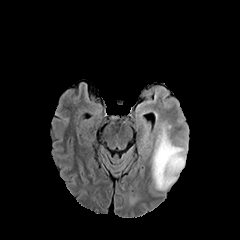
FLAIR magnetic resonance.
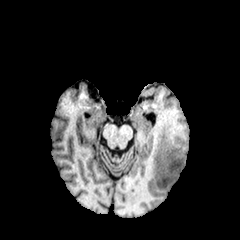
T1-weighted magnetic resonance.
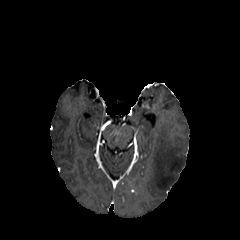
Same slice, post-contrast T1-weighted MR image.
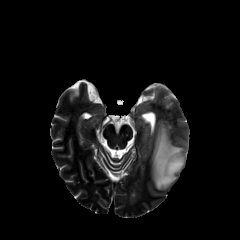
Same slice, T2-weighted magnetic resonance.
Brain.
Findings:
* edema: 151 122 187 189